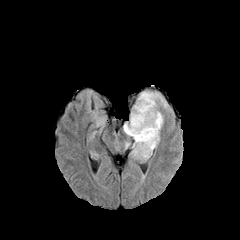
FLAIR MR.
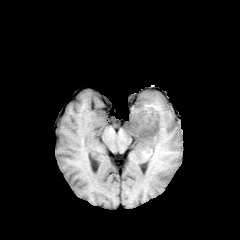
Same slice, T1-weighted magnetic resonance.
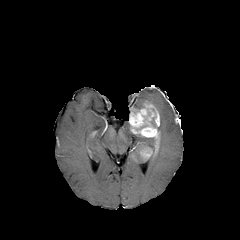
Post-contrast T1-weighted MR of the same slice.
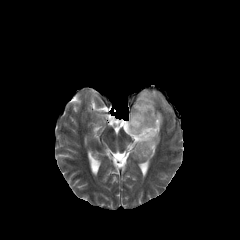
T2-weighted MR image.
Head
* non-enhancing tumor core: (135,142,154,155), (133,100,151,110), (127,122,140,137)
* edema: (123,90,173,162)
* enhancing tumor: (128,103,159,137), (140,147,152,159)